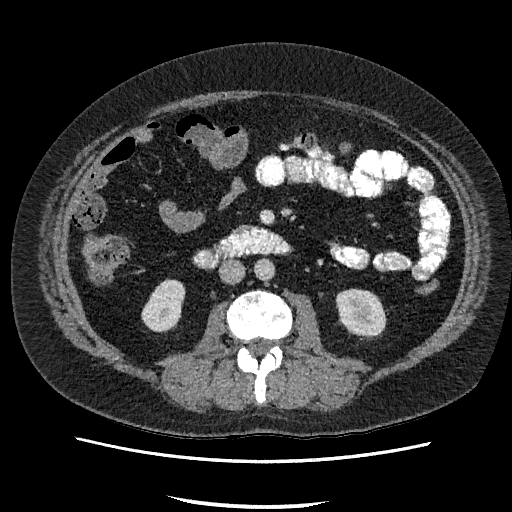

Abdomen, CT
2 kidney regions appear at x1=337, y1=290, x2=384, y2=334; x1=143, y1=281, x2=183, y2=330.